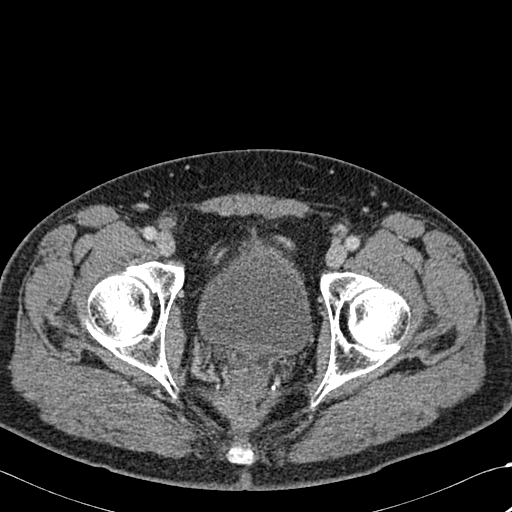

CT scan slice
{"bone": ["(318, 272, 408, 397)", "(85, 261, 183, 392)", "(231, 447, 251, 462)"]}